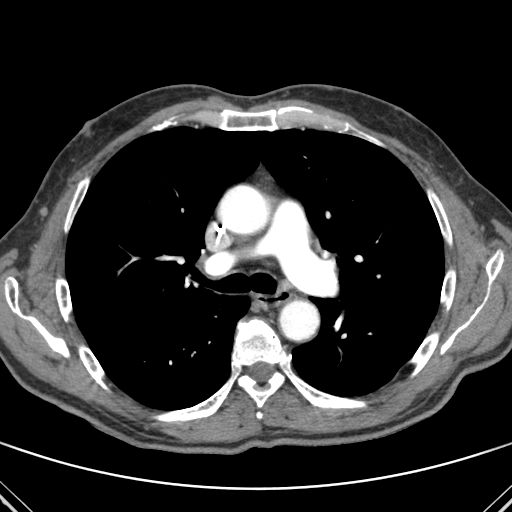

CT image, Thorax
Lung at 66 127 444 409.
Bone at 428 190 451 244, 154 318 365 421, 337 122 349 131, 79 345 107 389, 486 251 503 285, 64 178 88 231, 5 277 69 357, 55 278 71 321, 441 270 455 309, 411 333 438 375, 367 136 380 144, 440 296 487 353, 217 106 309 130.